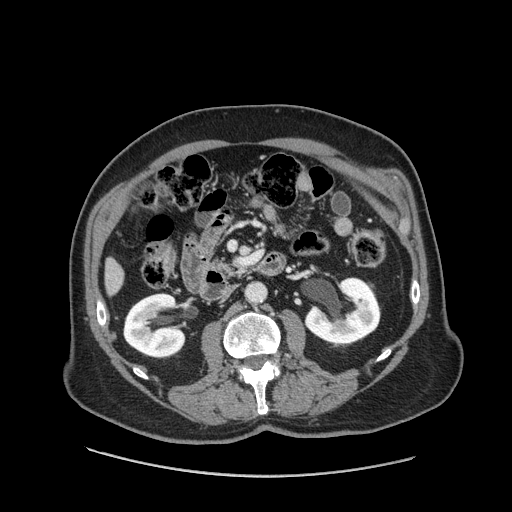

Computed tomography. 512x512 px. The pancreas appears at region(218, 264, 239, 274).